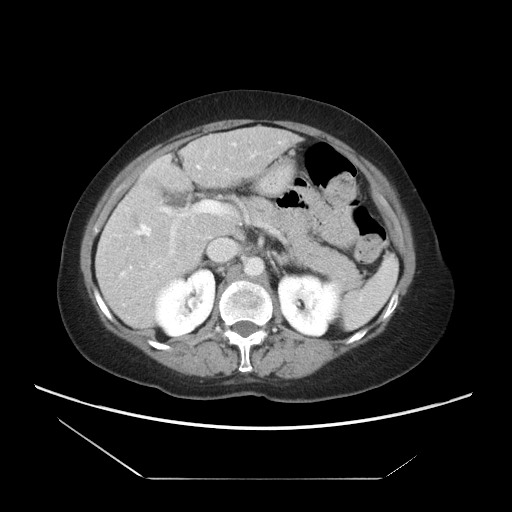
Computed tomography | 512x512 px | Abdomen
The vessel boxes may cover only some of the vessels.
Hepatic vessel: bounding box [195, 201, 226, 214], [121, 272, 124, 275], [181, 214, 183, 215], [136, 224, 150, 235], [160, 207, 170, 213], [129, 266, 131, 268], [170, 226, 175, 245], [251, 155, 253, 156], [170, 250, 174, 253], [233, 143, 235, 145], [197, 166, 199, 168].